Slice 25/124, Computed tomography

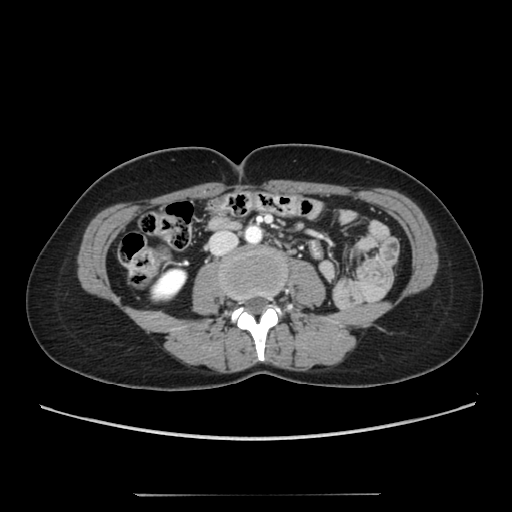
kidney:
  - (x1=155, y1=270, x2=184, y2=294)